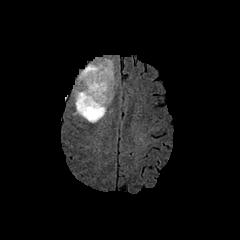
FLAIR MRI.
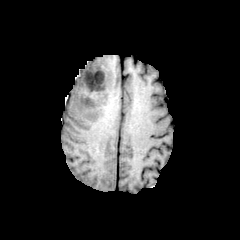
T1-weighted MR image of the same slice.
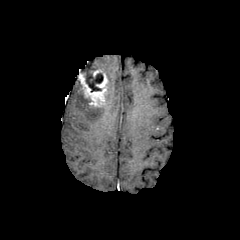
Post-contrast T1-weighted MRI.
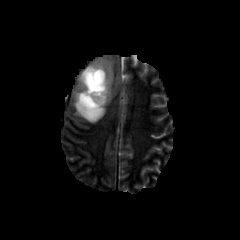
T2-weighted MR of the same slice.
Head
The enhancing tumor is at bbox=[78, 67, 108, 107]. The non-enhancing tumor core appears at bbox=[86, 73, 103, 91]. The edema is bounded by bbox=[73, 60, 113, 123].